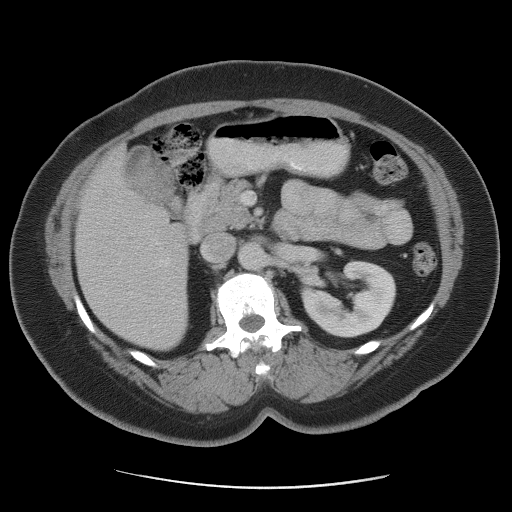

Liver, Computed tomography, 512x512 px
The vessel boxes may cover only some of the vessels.
The liver tumor is located at bbox=[132, 158, 170, 203].